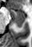 Medial temporal lobe, Image size 32x47, MRI slice
Anterior hippocampus — (left=9, top=9, right=25, bottom=18).
Posterior hippocampus — (left=13, top=19, right=24, bottom=27).